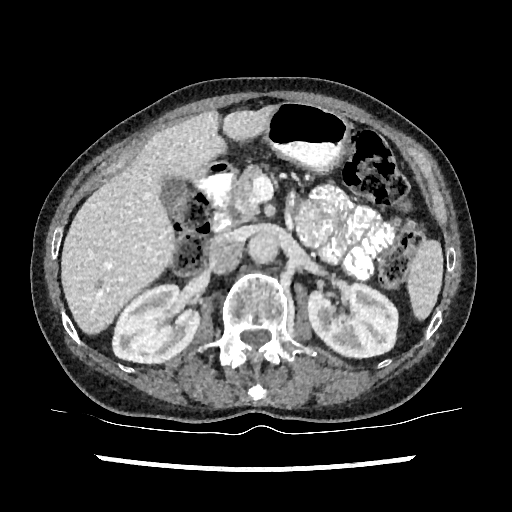

Abdomen | 512x512 | CT image
Annotated regions:
- liver: x1=63 y1=111 x2=222 y2=332, x1=223 y1=110 x2=271 y2=138
- kidney: x1=308 y1=284 x2=397 y2=356, x1=110 y1=286 x2=198 y2=362
- liver lesion: x1=95 y1=281 x2=103 y2=288